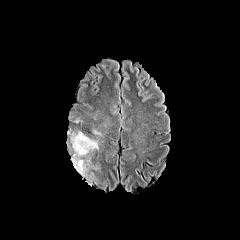
FLAIR MRI.
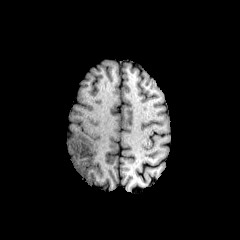
Same slice, T1-weighted MR.
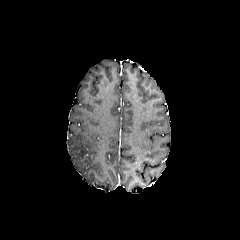
Post-contrast T1-weighted MR image of the same slice.
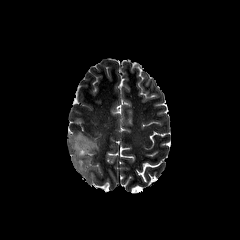
T2-weighted MRI.
240x240 px
• edema: 70 132 98 179